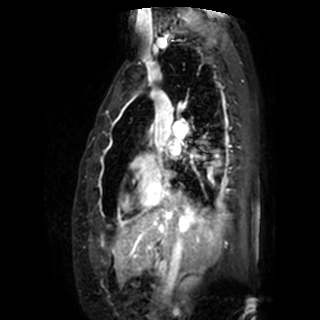

320x320 px; Heart; MRI

<segmentation>
  <left_atrium>169 142 179 154</left_atrium>
</segmentation>